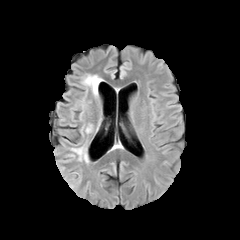
FLAIR MRI.
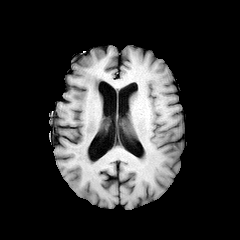
Same slice, T1-weighted MR image.
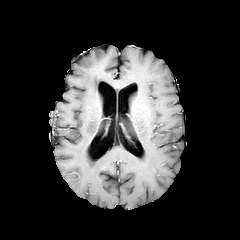
Post-contrast T1-weighted magnetic resonance of the same slice.
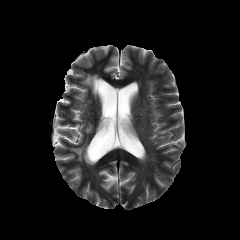
T2-weighted MR of the same slice.
Brain
3 edema regions appear at region(71, 141, 89, 163); region(80, 123, 92, 136); region(79, 73, 103, 117).